Slice 122 of 154; CT scan slice

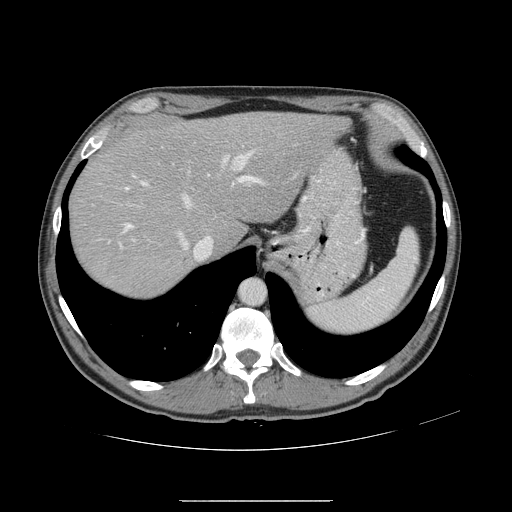

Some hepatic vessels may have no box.
• hepatic vessel: rect(195, 236, 211, 248); rect(222, 155, 228, 163); rect(232, 183, 233, 184); rect(234, 151, 253, 169); rect(124, 188, 129, 189); rect(238, 176, 259, 181); rect(123, 223, 132, 231); rect(178, 233, 181, 236); rect(183, 195, 190, 207); rect(140, 182, 146, 184); rect(180, 239, 187, 249)